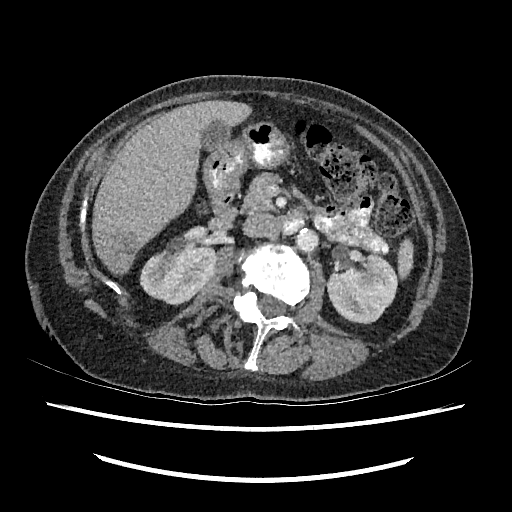
CT scan slice.

Liver — 93 100 250 274.
Liver lesion — 109 229 140 258.
Kidney — 141 245 216 303, 327 255 396 322.